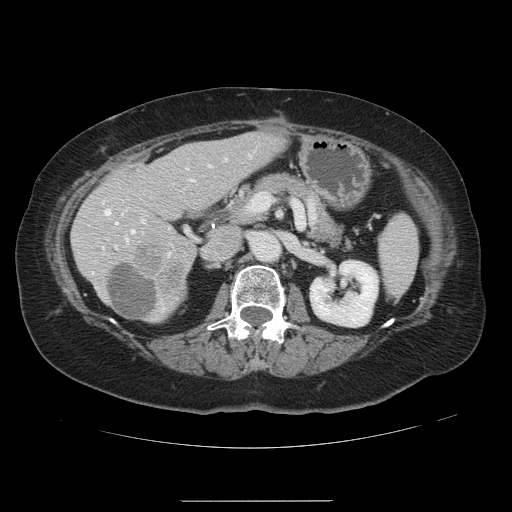 512x512 px, CT scan slice

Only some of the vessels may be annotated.
hepatic vessel: (x1=190, y1=179, x2=192, y2=181), (x1=115, y1=245, x2=116, y2=247), (x1=104, y1=209, x2=110, y2=214), (x1=115, y1=222, x2=117, y2=223), (x1=208, y1=165, x2=210, y2=166), (x1=247, y1=151, x2=253, y2=156), (x1=224, y1=157, x2=226, y2=160), (x1=142, y1=218, x2=144, y2=221), (x1=130, y1=230, x2=133, y2=232), (x1=167, y1=252, x2=170, y2=255), (x1=125, y1=237, x2=127, y2=240) | liver tumor: (x1=109, y1=243, x2=183, y2=319)